Brain
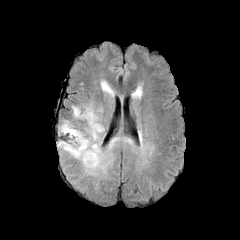
FLAIR magnetic resonance.
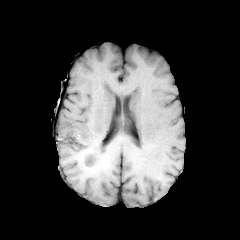
T1-weighted MRI.
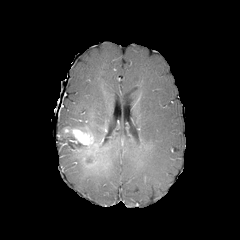
Same slice, post-contrast T1-weighted MR.
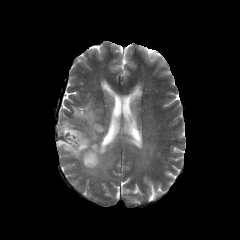
T2-weighted MR image of the same slice.
Enhancing tumor: bounding box x1=63 y1=126 x2=89 y2=145.
Non-enhancing tumor core: bounding box x1=59 y1=128 x2=102 y2=167.
Edema: bounding box x1=100 y1=80 x2=115 y2=101, x1=58 y1=118 x2=79 y2=132, x1=131 y1=88 x2=141 y2=100, x1=72 y1=100 x2=105 y2=142, x1=57 y1=133 x2=117 y2=175.